Slice 304 of 574 | CT slice | Field of view 411 mm wide, 0.80 mm slice spacing 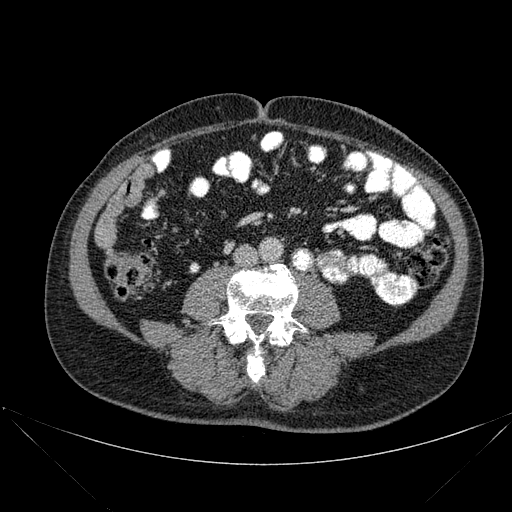

<segmentation>
  <bone>bbox(214, 264, 305, 381)</bone>
</segmentation>